Abdomen. CT slice. 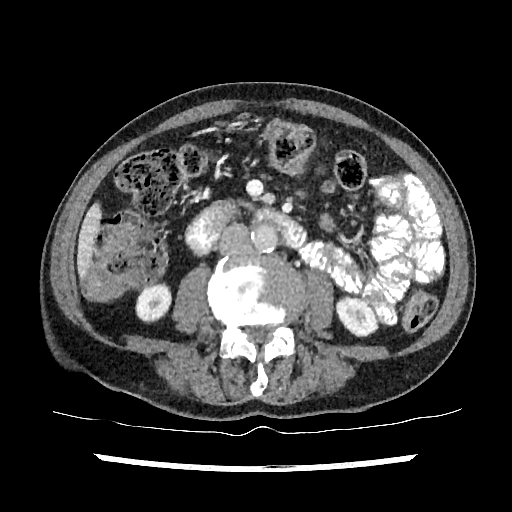 Kidney: box=[337, 299, 375, 334]; box=[137, 287, 169, 318].
Liver: box=[77, 203, 101, 274].